Slice 501 of 722, Liver, Computed tomography
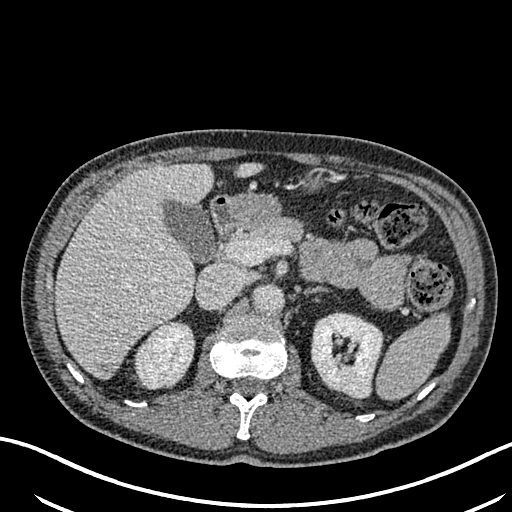

hepatic_lesion:
  - (x1=98, y1=363, x2=116, y2=374)
liver:
  - (x1=234, y1=163, x2=260, y2=177)
  - (x1=56, y1=165, x2=212, y2=378)
kidney:
  - (x1=136, y1=323, x2=193, y2=384)
  - (x1=312, y1=314, x2=381, y2=393)